Slice index 90.
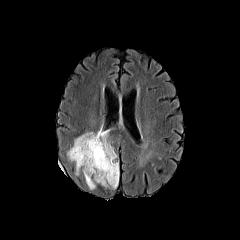
FLAIR MR image.
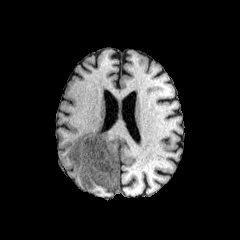
T1-weighted magnetic resonance.
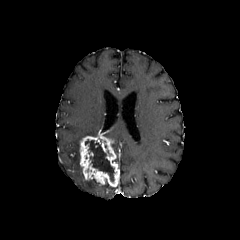
Post-contrast T1-weighted MRI of the same slice.
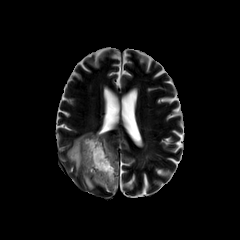
T2-weighted MR.
Edema: bounding box (67,132,96,175), (84,179,95,190).
Enhancing tumor: bounding box (79,127,119,186).
Non-enhancing tumor core: bounding box (85,139,114,181).